Field of view 240x240 mm.
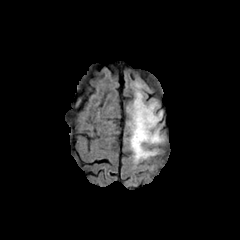
FLAIR magnetic resonance.
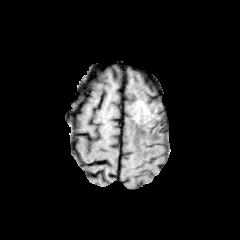
T1-weighted MR.
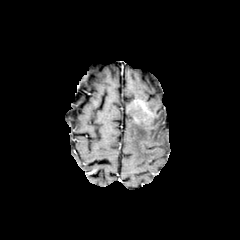
Same slice, post-contrast T1-weighted magnetic resonance.
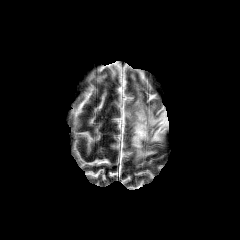
Same slice, T2-weighted MR image.
The enhancing tumor lies within 135 99 151 117. The edema appears at 127 83 165 163. The non-enhancing tumor core is at 132 105 147 124.